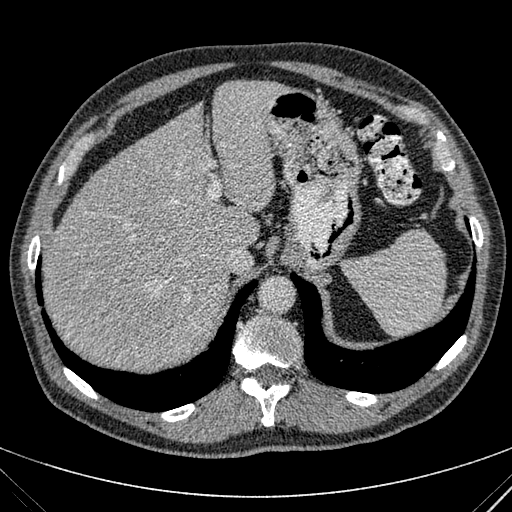 CT image

The liver is located at (left=44, top=81, right=279, bottom=368).